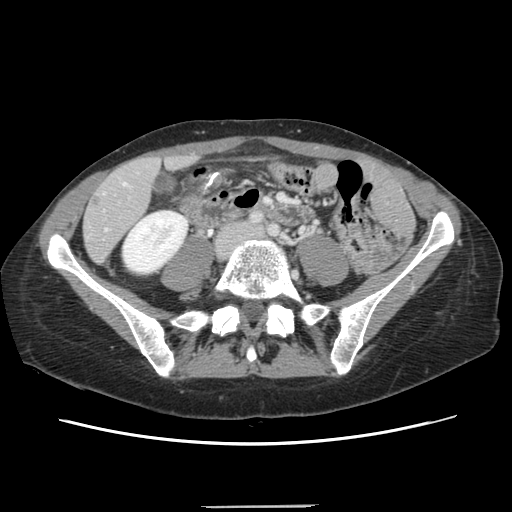
512x512. CT. Abdomen.

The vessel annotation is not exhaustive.
2 hepatic vessel regions are bounded by region(123, 183, 128, 186); region(105, 228, 106, 230).